Field of view 310 mm wide, 2.50 mm slice spacing; Abdomen; CT 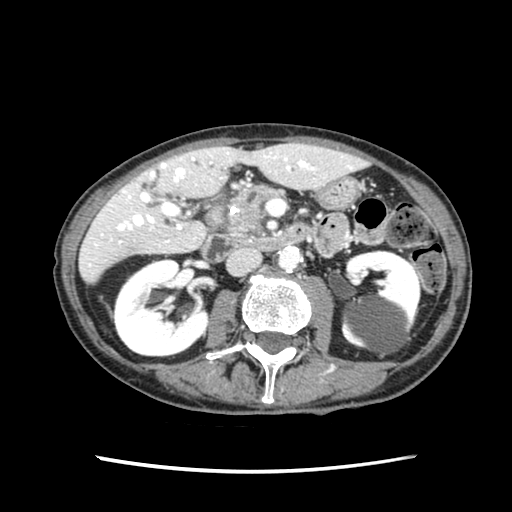
Pancreas = 227, 185, 282, 233.